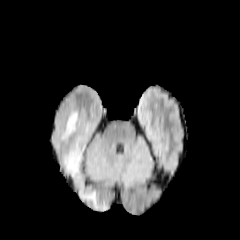
FLAIR MRI.
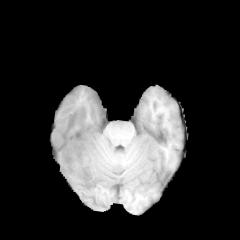
Same slice, T1-weighted MRI.
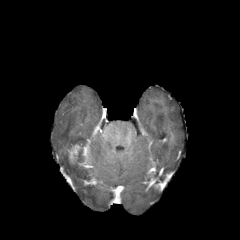
Post-contrast T1-weighted MR.
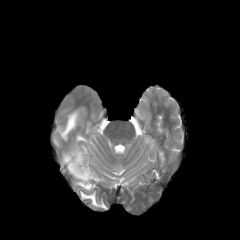
Same slice, T2-weighted magnetic resonance.
Image size 240x240
- edema: (61,111,78,138), (60,146,105,208)
- enhancing tumor: (67,143,81,161)